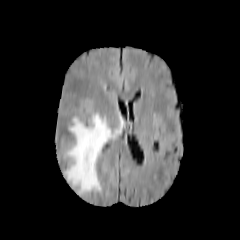
FLAIR MRI.
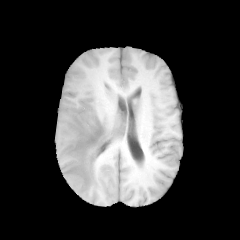
Same slice, T1-weighted MR.
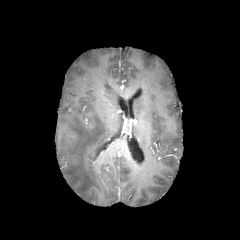
Post-contrast T1-weighted MR image.
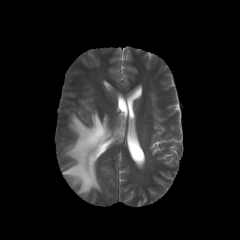
T2-weighted MR image.
240x240 px; Brain
Edema: [63, 112, 124, 193].